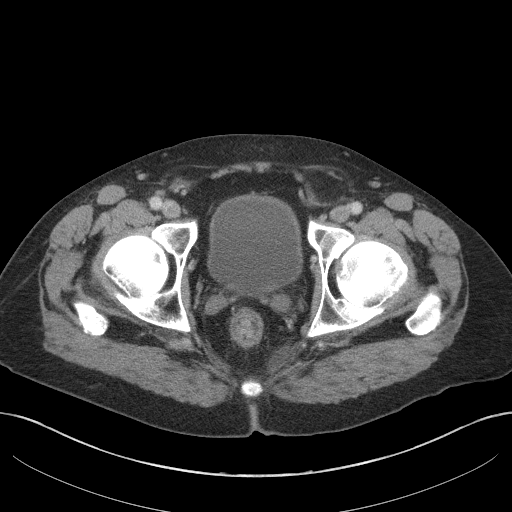 Computed tomography; Pelvis

The urinary bladder is bounded by [207,201,302,298].